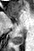

MR image. 34x51.

Posterior hippocampus at 12, 32, 25, 44; 22, 29, 25, 30.